Image width 37 mm, Magnetic resonance, 37x52 px
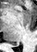
Posterior hippocampus at {"x1": 12, "y1": 43, "x2": 18, "y2": 46}.